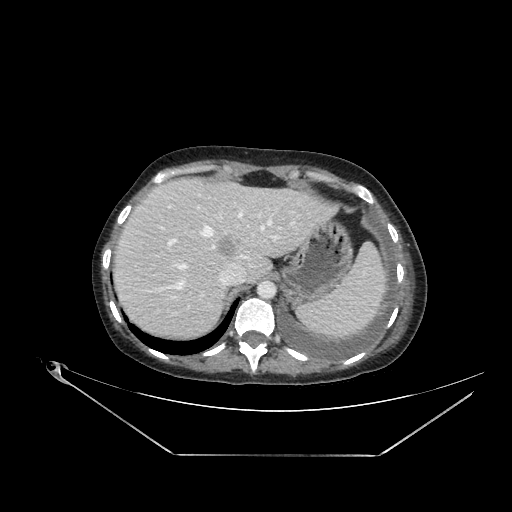
Computed tomography

Hepatic lesion: bounding box 216, 238, 242, 256.
Liver: bounding box 119, 180, 330, 333.